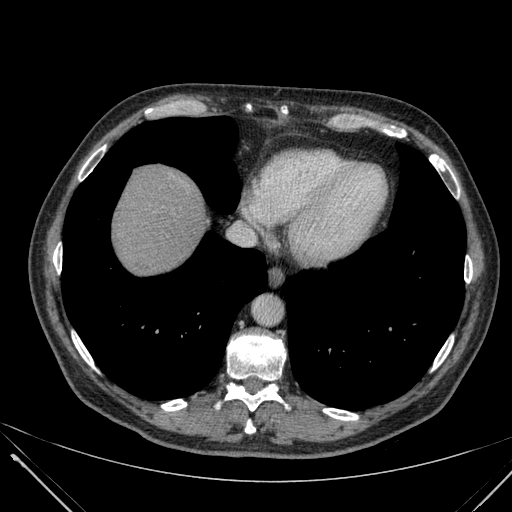
Liver. CT. {
  "liver": [
    "rect(113, 166, 209, 273)"
  ]
}